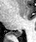 MRI slice

Segmented structures:
- posterior hippocampus: left=9, top=31, right=22, bottom=36